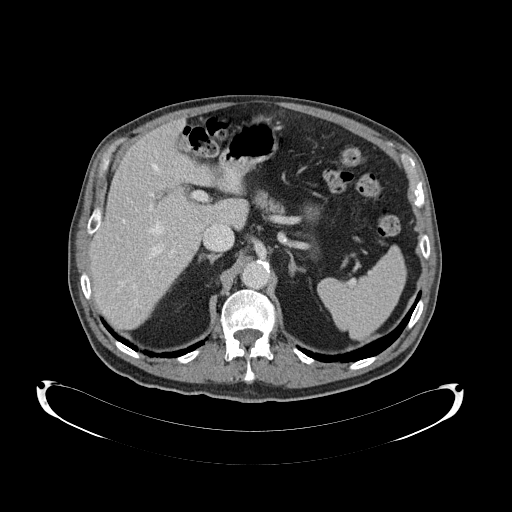 CT
Segmented structures:
• pancreas: (x1=253, y1=192, x2=285, y2=215)